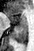 34x51 px, Magnetic resonance, Hippocampus

The posterior hippocampus lies within {"x1": 12, "y1": 26, "x2": 27, "y2": 43}. 2 anterior hippocampus regions are located at {"x1": 18, "y1": 14, "x2": 27, "y2": 25}, {"x1": 5, "y1": 14, "x2": 18, "y2": 23}.